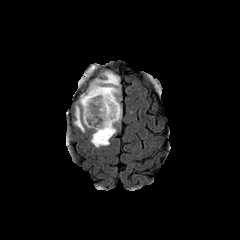
FLAIR magnetic resonance.
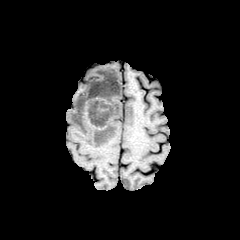
T1-weighted MRI.
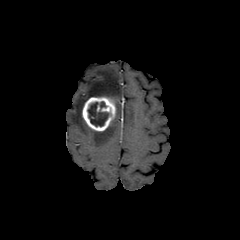
Post-contrast T1-weighted magnetic resonance.
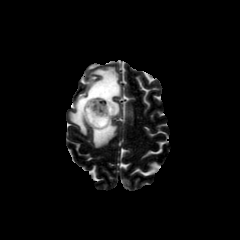
T2-weighted MR image.
240x240 px, Head
The enhancing tumor is at (left=82, top=96, right=117, bottom=131). The edema is at (left=71, top=66, right=121, bottom=147). The non-enhancing tumor core is at (left=88, top=102, right=108, bottom=126).